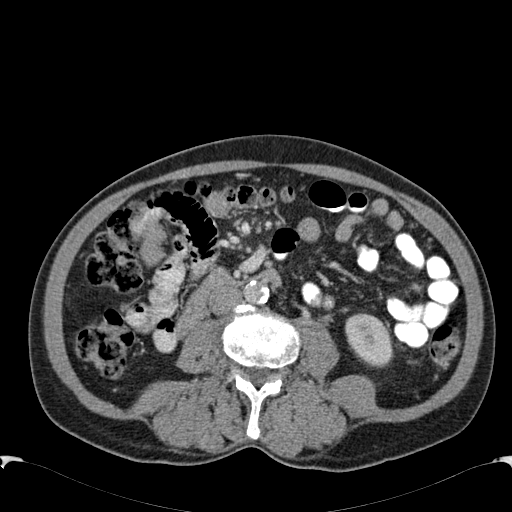 CT slice, 512x512 px, Abdomen

The kidney appears at [x1=347, y1=316, x2=391, y2=365].